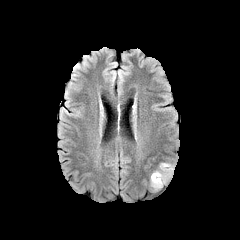
FLAIR MR image.
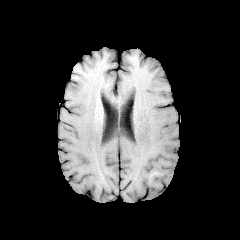
T1-weighted MRI.
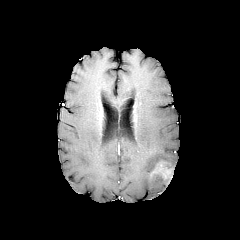
Post-contrast T1-weighted MRI.
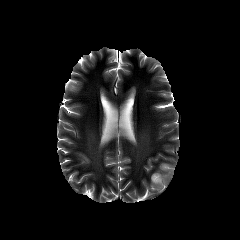
Same slice, T2-weighted MRI.
Head
edema:
  - {"x1": 150, "y1": 163, "x2": 174, "y2": 191}